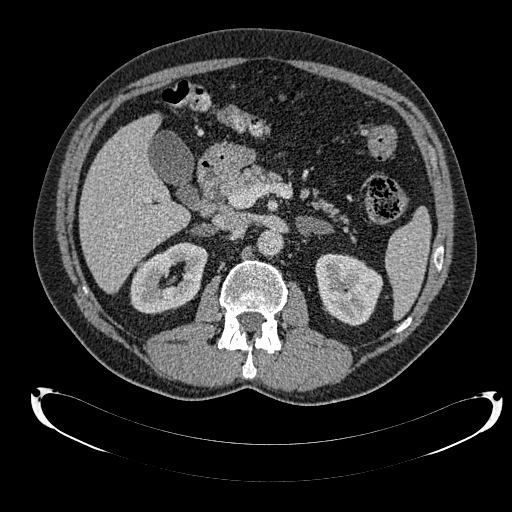

CT scan slice, Liver
<segmentation>
  <liver>x1=79, y1=115, x2=189, y2=292</liver>
  <kidney>x1=131, y1=243, x2=206, y2=312; x1=316, y1=254, x2=382, y2=324</kidney>
</segmentation>